Field of view 380x380 mm. Abdomen. Slice 408/871. Computed tomography.

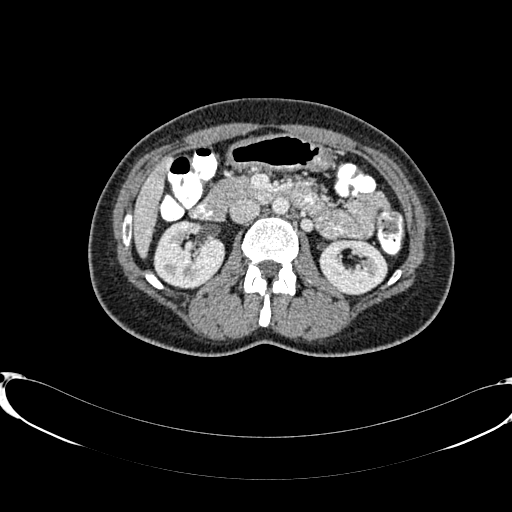
<segmentation>
  <liver>x1=133 y1=156 x2=171 y2=257</liver>
  <kidney>x1=155 y1=222 x2=223 y2=286, x1=321 y1=242 x2=386 y2=293</kidney>
</segmentation>